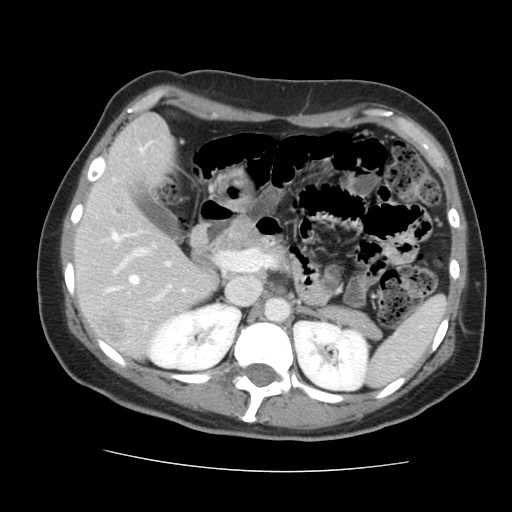 CT slice.

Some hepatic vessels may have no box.
liver_tumor:
  - box(97, 317, 123, 339)
hepatic_vessel:
  - box(108, 288, 116, 290)
  - box(112, 233, 124, 240)
  - box(156, 296, 160, 299)
  - box(120, 258, 129, 267)
  - box(133, 249, 145, 255)
  - box(113, 270, 116, 273)
  - box(129, 276, 137, 283)
  - box(166, 262, 168, 265)